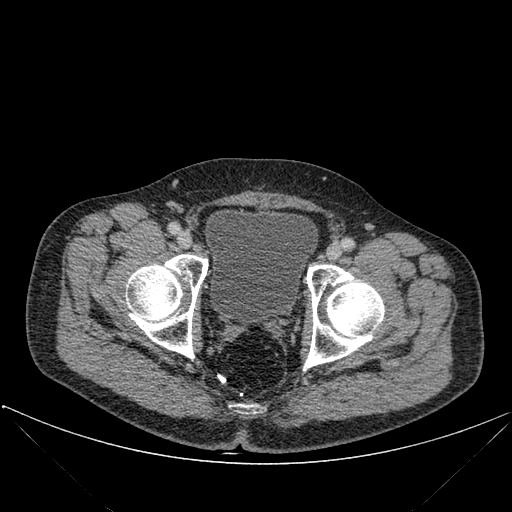
CT image

<segmentation>
  <bone>(126, 254, 208, 358), (303, 265, 384, 370), (234, 404, 255, 413)</bone>
  <urinary_bladder>(204, 207, 317, 325)</urinary_bladder>
</segmentation>